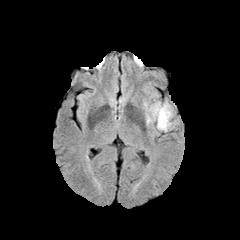
FLAIR MR image.
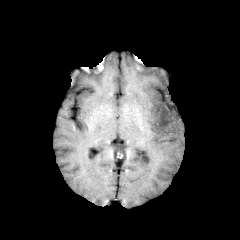
Same slice, T1-weighted MRI.
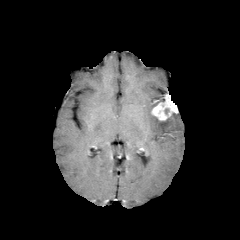
Post-contrast T1-weighted MR image.
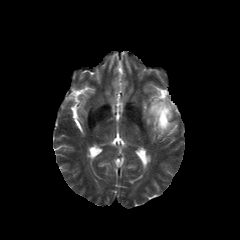
T2-weighted MR image.
Image size 240x240. Head.
Annotated regions:
* enhancing tumor: 151 95 177 121
* edema: 153 116 177 132